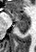

Medial temporal lobe; Magnetic resonance
Anterior hippocampus at <box>7,8,29,21</box>.
Posterior hippocampus at <box>15,21,29,35</box>.